CT scan slice, Slice index 505, Field of view 400 mm wide, 0.80 mm slice spacing

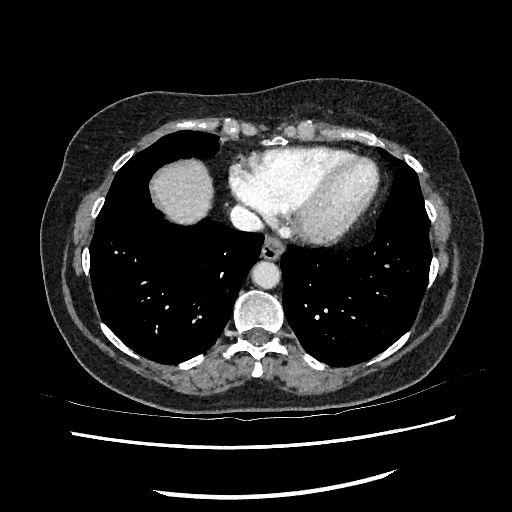

liver: bbox(153, 161, 211, 224)